Lower abdomen; Slice 106/629; CT

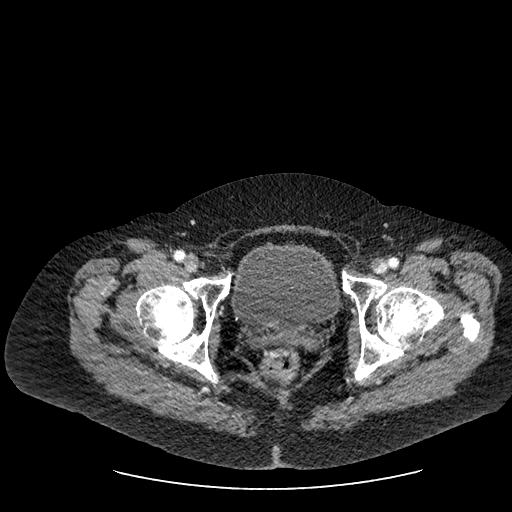

Urinary bladder: bounding box (230, 243, 340, 336).